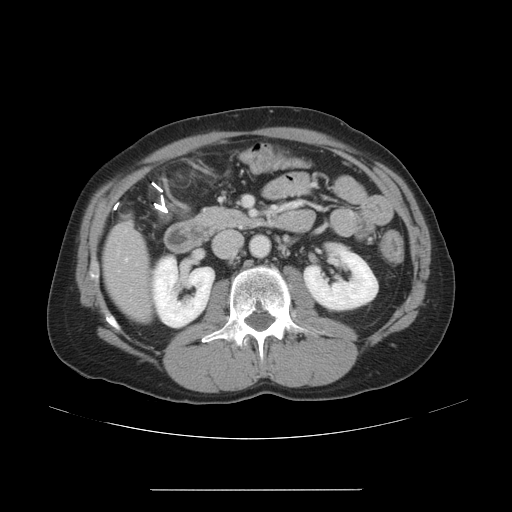

CT

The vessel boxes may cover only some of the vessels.
{
  "hepatic_vessel": [
    "[125,258,127,260]"
  ]
}